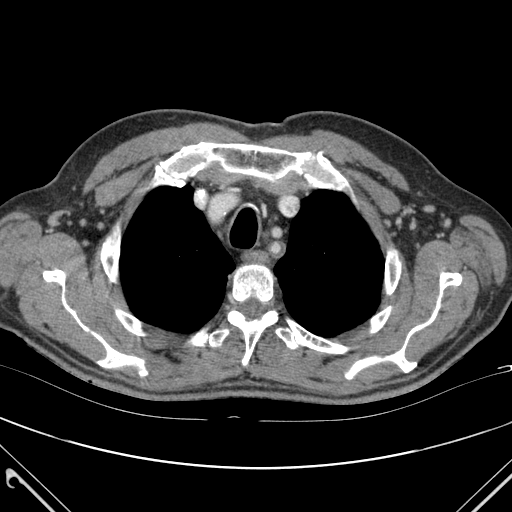
CT
Annotated regions:
• bone: bbox=[228, 311, 277, 364]; bbox=[92, 332, 147, 375]; bbox=[101, 235, 119, 281]; bbox=[191, 330, 228, 346]; bbox=[43, 270, 88, 330]; bbox=[116, 309, 143, 335]; bbox=[276, 320, 347, 353]; bbox=[345, 272, 461, 378]; bbox=[154, 142, 347, 189]; bbox=[233, 265, 272, 301]; bbox=[371, 306, 391, 332]; bbox=[385, 251, 400, 294]
• lung: bbox=[120, 185, 234, 332]; bbox=[274, 190, 383, 336]